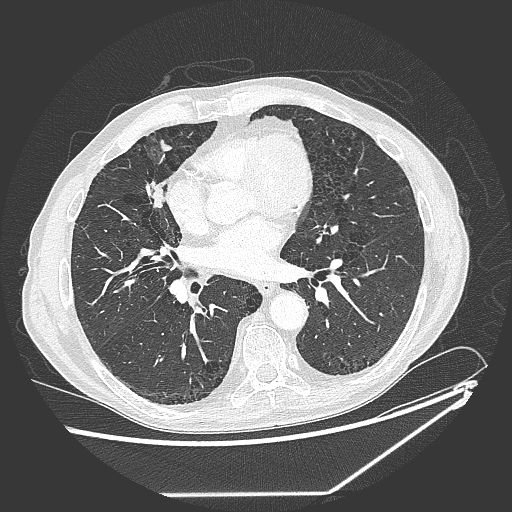
CT

<segmentation>
  <lung_tumor>(144, 178, 168, 208)</lung_tumor>
</segmentation>